Slice 396/761 | CT image | 512x512

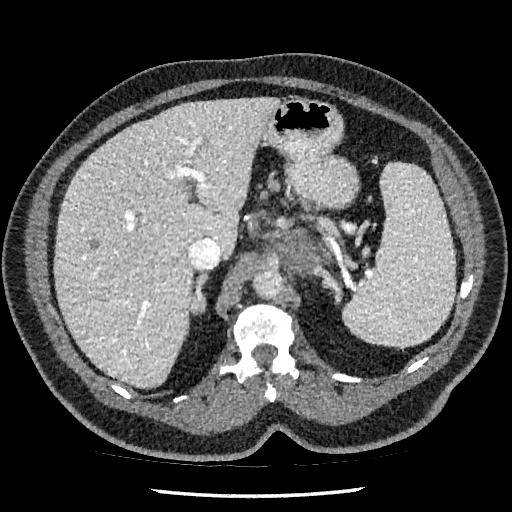

Liver lesion at [89, 240, 98, 249].
Liver at [54, 98, 278, 387].